Image size 512x512; CT image; Liver

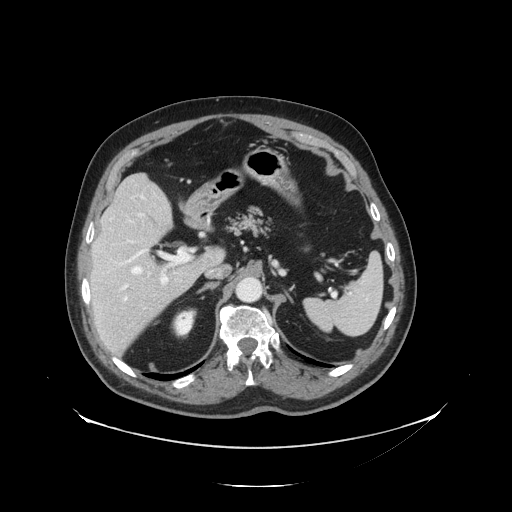 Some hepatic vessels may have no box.
hepatic_vessel:
  - x1=186 y1=259 x2=191 y2=261
  - x1=138 y1=214 x2=144 y2=216
  - x1=148 y1=273 x2=150 y2=274
  - x1=140 y1=195 x2=143 y2=198
  - x1=132 y1=267 x2=142 y2=274
  - x1=122 y1=285 x2=127 y2=289
  - x1=118 y1=250 x2=147 y2=265
  - x1=124 y1=297 x2=127 y2=300
  - x1=161 y1=269 x2=167 y2=284